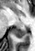 Hippocampus | 35x51 px | Magnetic resonance
Posterior hippocampus — rect(13, 26, 26, 38).